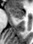

MR, Hippocampus, Image size 33x44
Anterior hippocampus at 8:7:23:19.